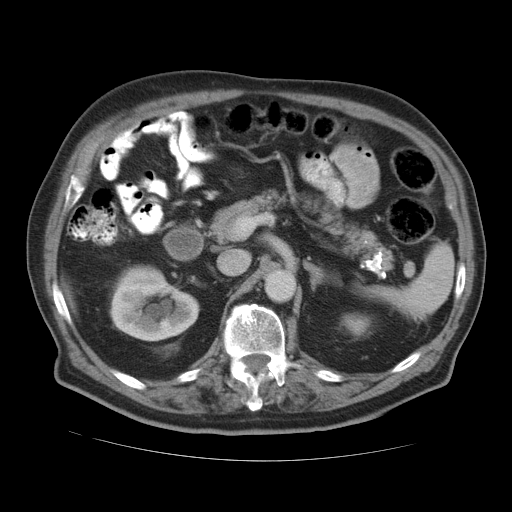 Computed tomography
spleen: (x1=375, y1=245, x2=453, y2=314)